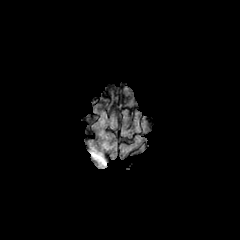
FLAIR MR image.
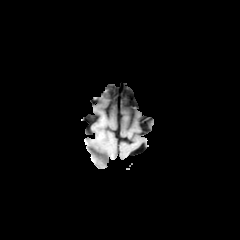
T1-weighted MR image.
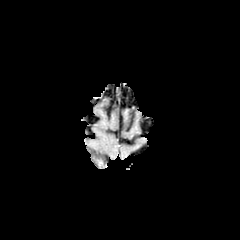
Same slice, post-contrast T1-weighted MR image.
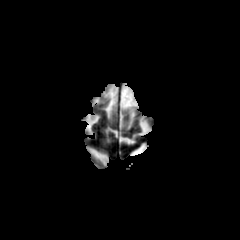
T2-weighted magnetic resonance of the same slice.
Brain
edema: (91, 152, 106, 165)